Slice index 33. MR image. Field of view 41 mm wide, 1.00 mm slice spacing.

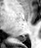 The posterior hippocampus is at [x1=17, y1=36, x2=25, y2=41].